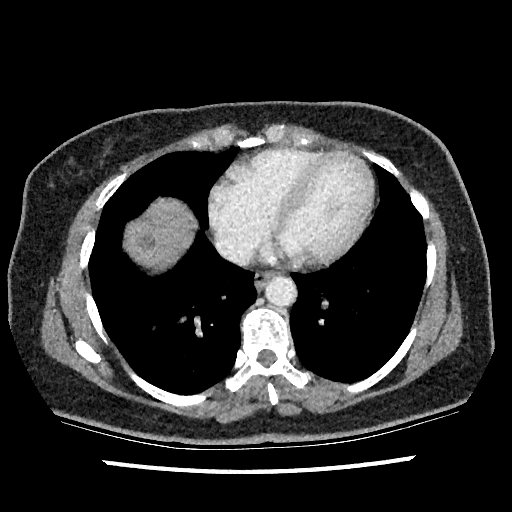 Liver, Computed tomography, 512x512 px
The focal liver lesion is located at (141, 236, 154, 248). The liver appears at (126, 200, 193, 265).